Image size 240x240.
FLAIR MR.
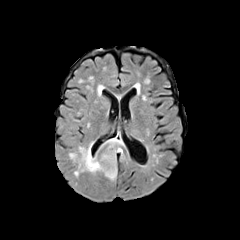
T1-weighted magnetic resonance.
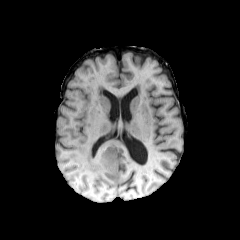
Post-contrast T1-weighted magnetic resonance.
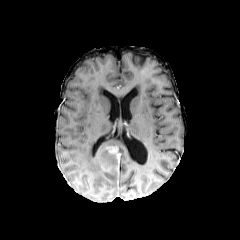
T2-weighted MR.
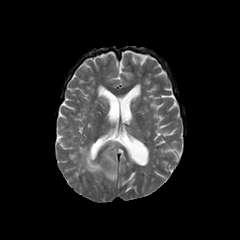
enhancing_tumor:
  - bbox=[101, 164, 110, 171]
  - bbox=[106, 146, 120, 173]
edema:
  - bbox=[98, 131, 125, 159]
  - bbox=[69, 141, 116, 180]
non-enhancing_tumor_core:
  - bbox=[99, 147, 117, 176]